FLAIR MR image.
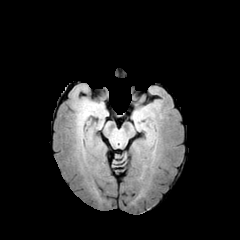
T1-weighted MR.
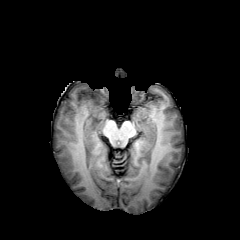
Post-contrast T1-weighted magnetic resonance.
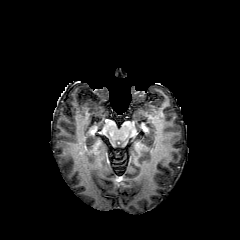
T2-weighted MR.
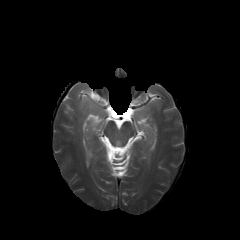
Head. 240x240 px.
<segmentation>
  <edema>(left=80, top=102, right=103, bottom=119)</edema>
</segmentation>